Image width 486 mm, CT scan slice, Slice 27/39, Liver

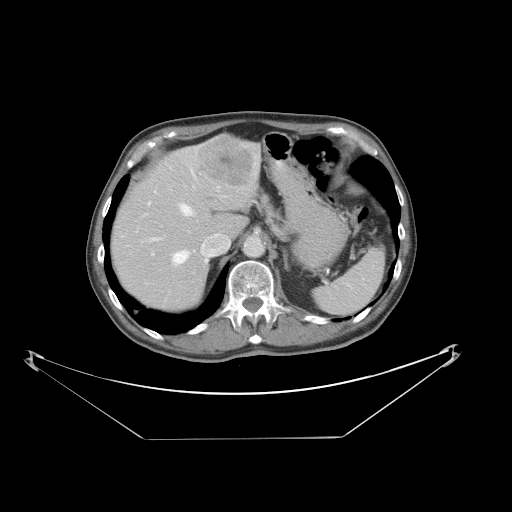
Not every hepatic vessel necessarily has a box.
12 hepatic vessel regions are bounded by 217 186 219 191, 148 202 150 204, 186 230 190 233, 151 253 153 255, 172 250 188 264, 198 206 201 207, 190 166 195 178, 152 238 158 240, 200 231 224 251, 180 204 192 215, 191 184 195 194, 205 260 206 261. The liver tumor is located at 193 134 254 189.